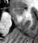

38x43 px | MRI | Hippocampus
anterior hippocampus: {"x1": 13, "y1": 8, "x2": 23, "y2": 15}